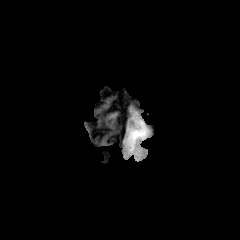
FLAIR magnetic resonance.
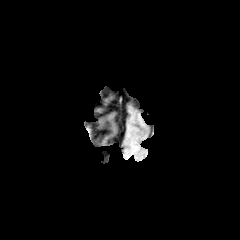
T1-weighted MR.
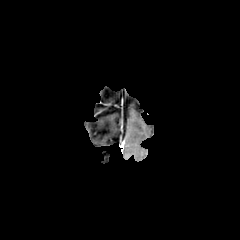
Post-contrast T1-weighted MR.
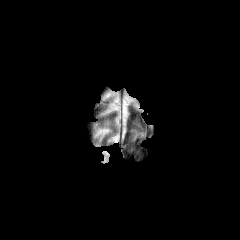
T2-weighted magnetic resonance of the same slice.
240x240. Brain.
• edema: [x1=128, y1=121, x2=146, y2=145]